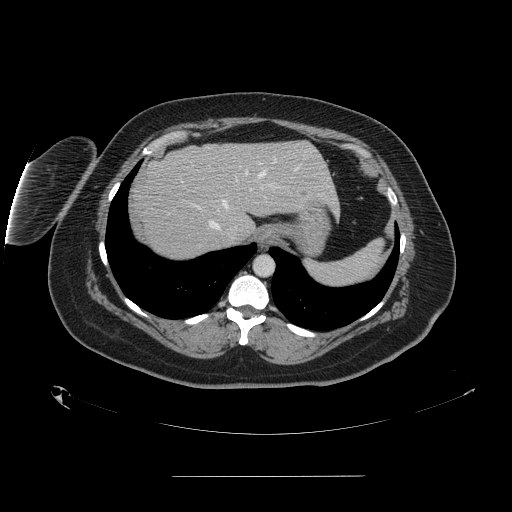 CT scan slice
spleen: bbox=[305, 239, 383, 287]